512x512 px. Slice index 393. Computed tomography.

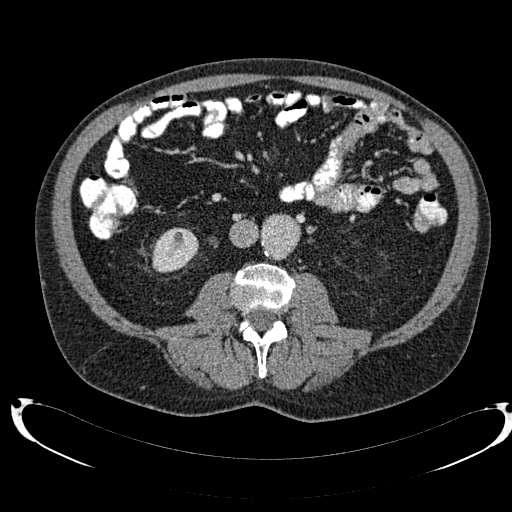
Kidney — 152 230 198 272.